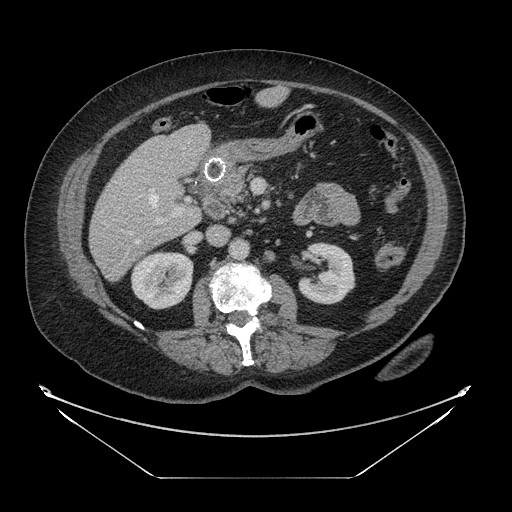
Image size 512x512 | CT image
The pancreas appears at 193 168 249 220.